Abdomen, Image width 403 mm, CT slice

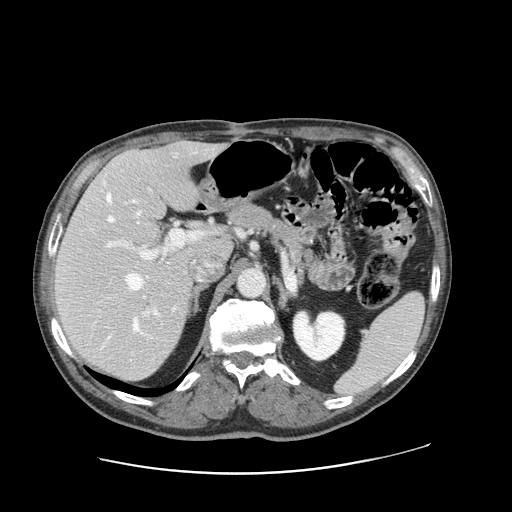

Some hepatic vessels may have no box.
- hepatic vessel: box=[108, 217, 113, 221]; box=[133, 201, 136, 201]; box=[139, 252, 154, 258]; box=[107, 195, 110, 201]; box=[133, 317, 138, 330]; box=[126, 274, 142, 289]; box=[143, 312, 147, 314]; box=[107, 242, 120, 246]; box=[138, 212, 139, 215]; box=[154, 310, 157, 314]